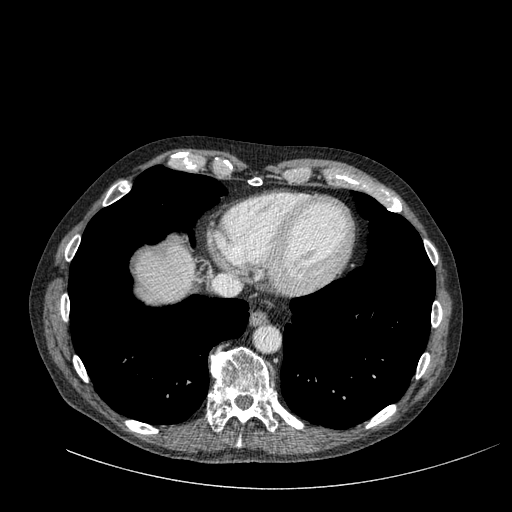

Computed tomography; 512x512
* liver: bbox(135, 244, 195, 303)